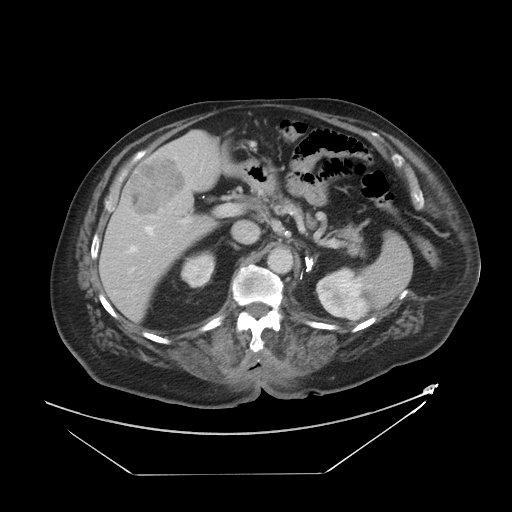
CT slice; Abdomen

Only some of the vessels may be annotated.
Segmented structures:
• hepatic vessel: (180,220,189,222)
• liver tumor: (123,154,185,217)